FLAIR MR image.
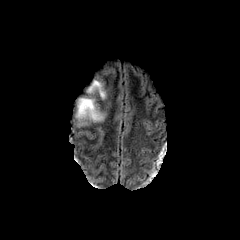
T1-weighted MR image.
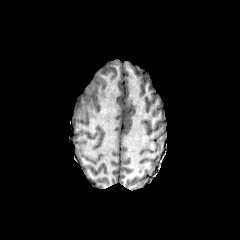
Post-contrast T1-weighted MRI.
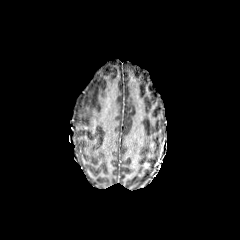
T2-weighted MR image.
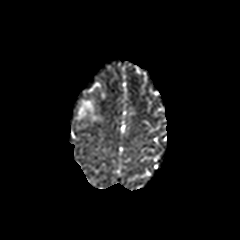
2 edema regions appear at (x1=86, y1=81, x2=106, y2=99), (x1=75, y1=95, x2=103, y2=122).